CT scan slice 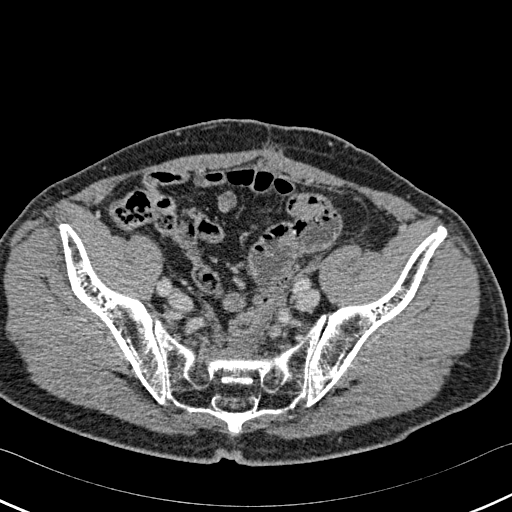 * bone: bbox=[59, 224, 446, 432]